CT scan slice 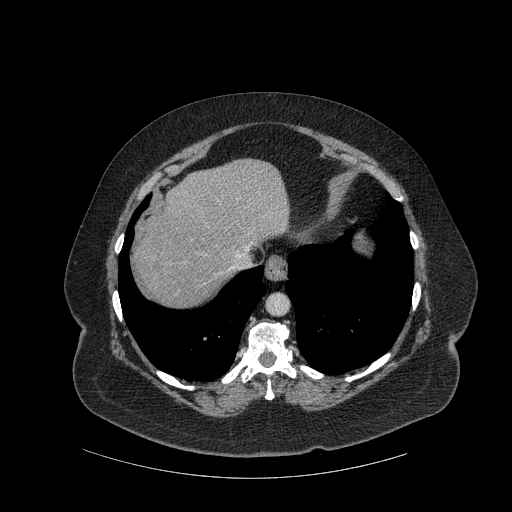
Liver — [134,159,290,308].
Bone — [300,366,322,378], [345,353,389,381], [222,323,295,383], [112,291,121,320], [412,283,420,309], [115,237,123,252], [265,380,273,399], [410,232,418,248], [157,371,193,389].
Lung — [119,195,263,380], [285,193,413,374].
Focal liver lesion — [153,262,162,274].